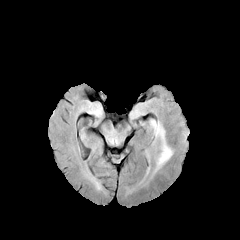
FLAIR MRI.
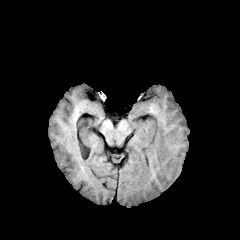
T1-weighted MR image of the same slice.
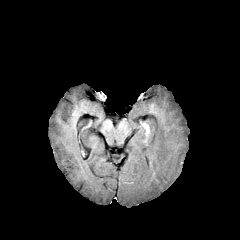
Post-contrast T1-weighted MR image.
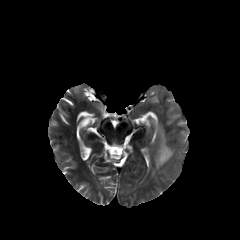
T2-weighted MRI.
240x240 px
The edema appears at 149, 119, 173, 170.